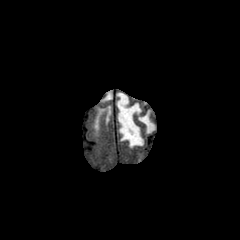
FLAIR MR image.
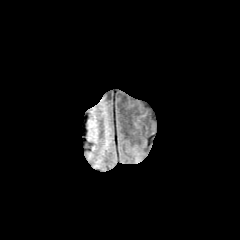
T1-weighted magnetic resonance.
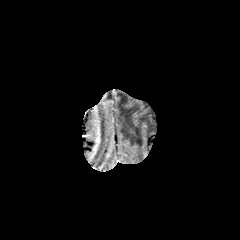
Post-contrast T1-weighted MRI of the same slice.
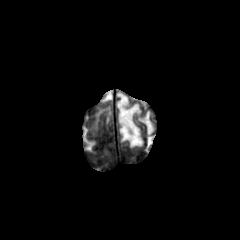
T2-weighted MR image.
Head
Edema — 116, 92, 155, 147.